Abdomen; Image width 348 mm; CT slice 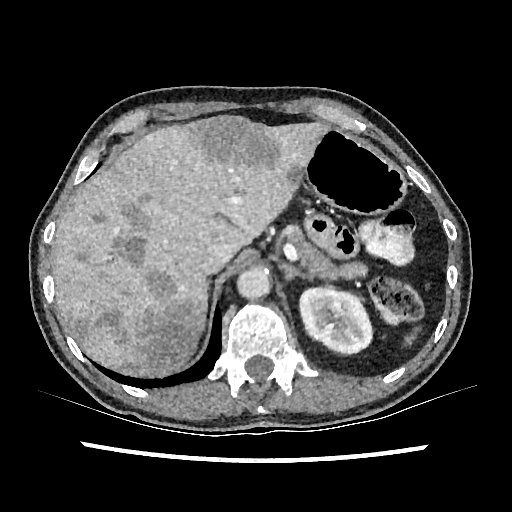
kidney:
  - (x1=300, y1=288, x2=371, y2=353)
hepatic_lesion:
  - (x1=184, y1=118, x2=284, y2=172)
  - (x1=107, y1=236, x2=146, y2=267)
  - (x1=120, y1=194, x2=150, y2=231)
  - (x1=76, y1=252, x2=89, y2=262)
  - (x1=286, y1=164, x2=304, y2=185)
  - (x1=71, y1=319, x2=89, y2=344)
  - (x1=94, y1=269, x2=202, y2=375)
  - (x1=92, y1=212, x2=106, y2=223)
liver:
  - (x1=178, y1=331, x2=201, y2=366)
  - (x1=52, y1=122, x2=328, y2=376)